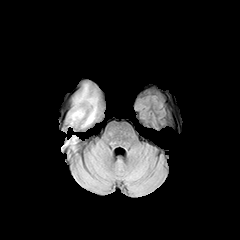
FLAIR MRI.
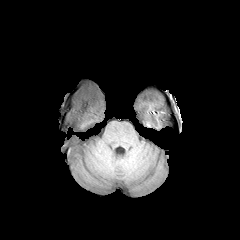
Same slice, T1-weighted MRI.
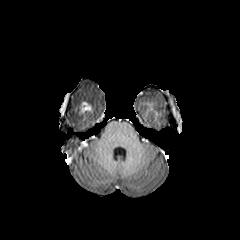
Post-contrast T1-weighted MR.
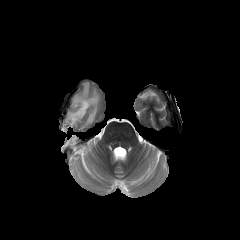
T2-weighted MRI of the same slice.
Head
{"non-enhancing_tumor_core": ["x1=74 y1=106 x2=87 y2=115"], "edema": ["x1=67 y1=85 x2=99 y2=127", "x1=66 y1=138 x2=76 y2=151"]}